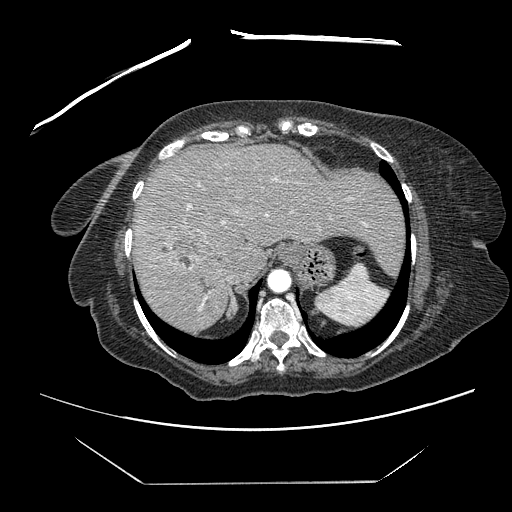

CT, Liver
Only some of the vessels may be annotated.
The liver tumor is located at box(167, 224, 205, 258). 3 hepatic vessel regions are located at box(362, 222, 368, 227); box(188, 205, 190, 208); box(198, 184, 199, 185).